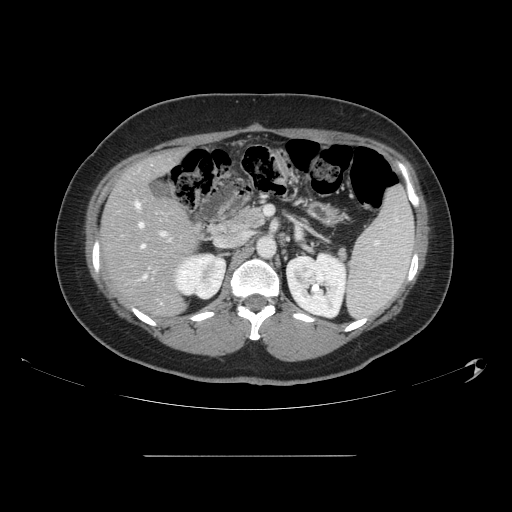

CT scan slice

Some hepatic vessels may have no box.
hepatic vessel: {"x1": 135, "y1": 201, "x2": 139, "y2": 207}, {"x1": 160, "y1": 232, "x2": 165, "y2": 235}, {"x1": 139, "y1": 223, "x2": 143, "y2": 227}, {"x1": 141, "y1": 244, "x2": 144, "y2": 247}, {"x1": 143, "y1": 275, "x2": 146, "y2": 278}